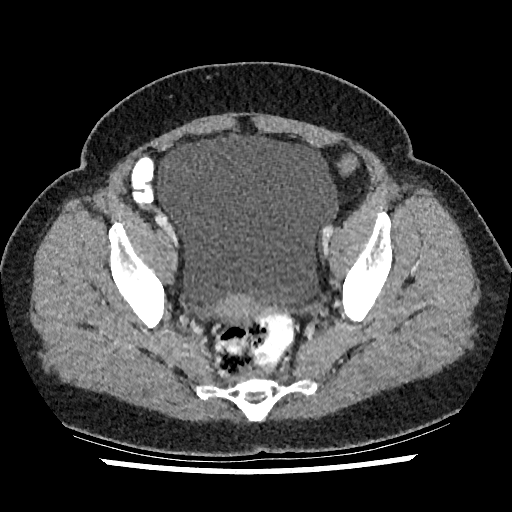

CT slice, Lower abdomen
Urinary bladder at box=[156, 133, 336, 317].